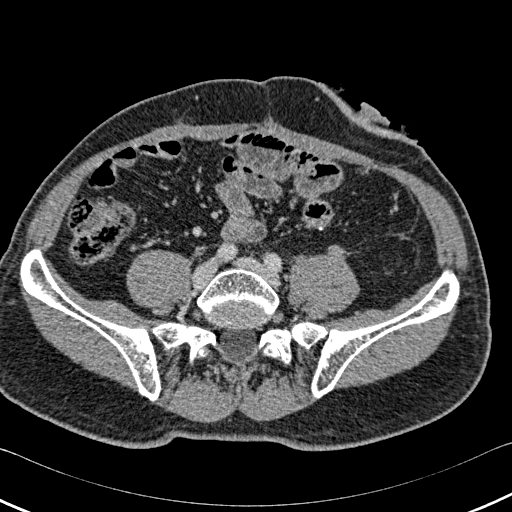
CT slice
3 bone regions appear at bbox(259, 271, 458, 397); bbox(21, 250, 215, 400); bbox(197, 269, 278, 326).